Liver. CT scan slice. 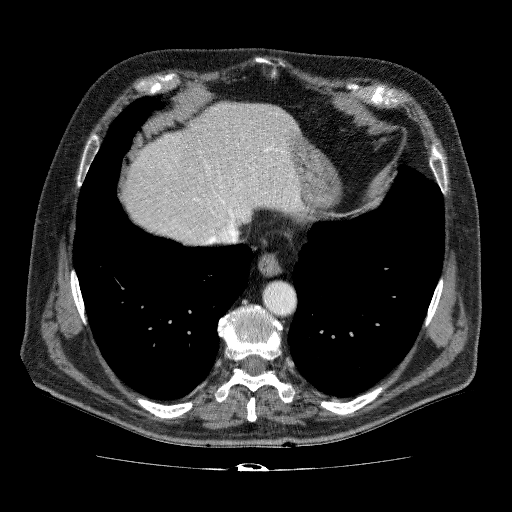
<segmentation>
  <liver_lesion>219,183,232,198; 216,106,224,113</liver_lesion>
  <liver>121,101,303,244</liver>
</segmentation>